FLAIR MR image.
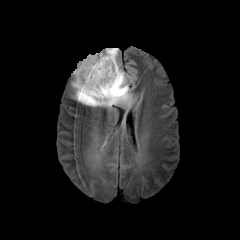
T1-weighted magnetic resonance.
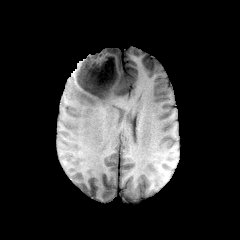
Post-contrast T1-weighted MR.
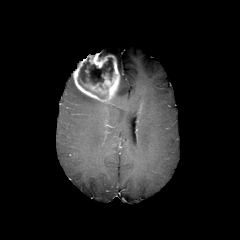
T2-weighted MR.
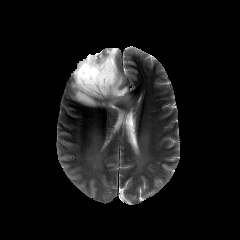
Brain, 240x240
Segmented structures:
• edema: rect(71, 48, 134, 110)
• non-enhancing tumor core: rect(78, 52, 115, 98)
• enhancing tumor: rect(88, 53, 114, 67); rect(73, 58, 119, 101)